512x512 px; CT slice

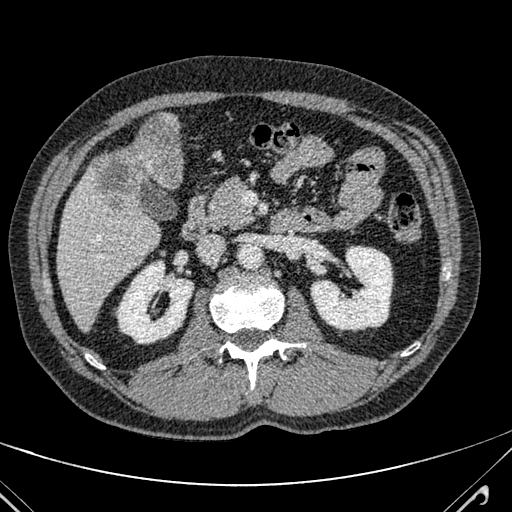

The liver lesion appears at bbox=[94, 114, 182, 207]. The liver appears at bbox=[58, 158, 158, 329].